CT | 512x512 px 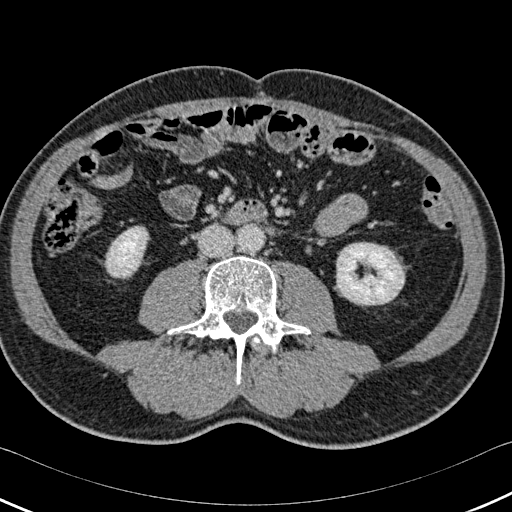
2 kidney regions are located at rect(337, 243, 404, 304); rect(106, 227, 147, 277). 2 bone regions are bounded by rect(252, 336, 259, 346); rect(168, 256, 310, 384).